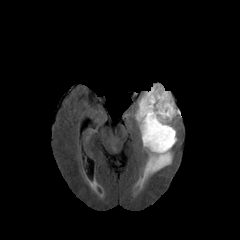
FLAIR MR image.
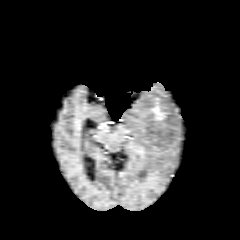
T1-weighted MRI.
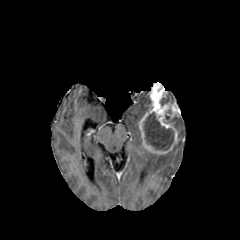
Post-contrast T1-weighted MR.
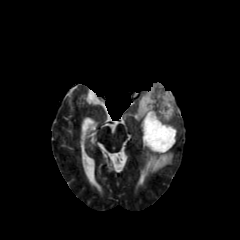
T2-weighted MR image.
240x240 px.
Edema: bounding box [134,91,147,123], [137,150,172,186].
Enhancing tumor: bounding box [138,82,180,154].
Non-enhancing tumor core: bounding box [144,113,173,150].